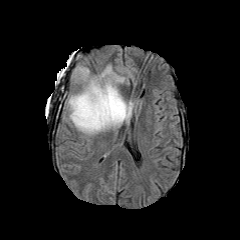
FLAIR magnetic resonance.
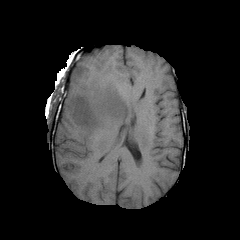
T1-weighted MR.
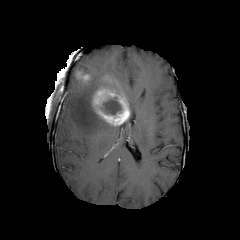
Same slice, post-contrast T1-weighted MRI.
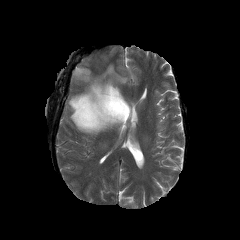
T2-weighted MR image.
Brain.
Edema: [x1=77, y1=66, x2=89, y2=74], [x1=67, y1=65, x2=125, y2=135].
Non-enhancing tumor core: [x1=98, y1=77, x2=116, y2=89], [x1=103, y1=99, x2=120, y2=114].
Enhancing tumor: [x1=74, y1=67, x2=89, y2=81], [x1=91, y1=86, x2=130, y2=124].